Abdomen | CT scan slice
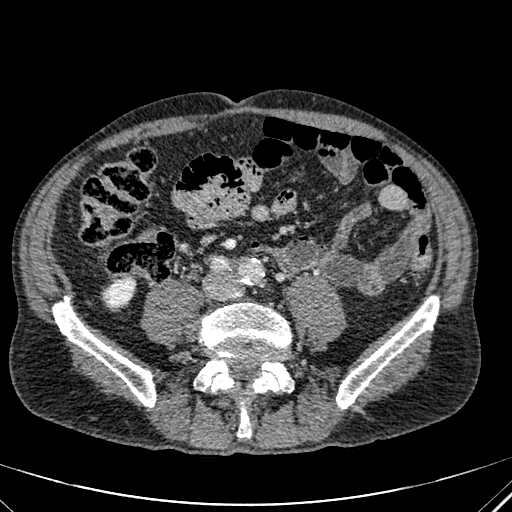

The kidney lies within <bbox>105, 278, 134, 305</bbox>.